Head | 240x240 | Image width 240 mm
FLAIR magnetic resonance.
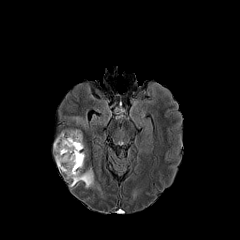
T1-weighted MR image.
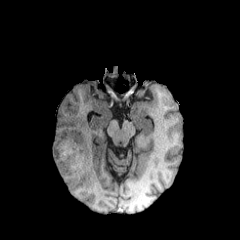
Post-contrast T1-weighted magnetic resonance.
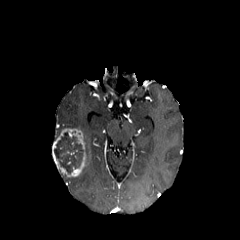
T2-weighted magnetic resonance.
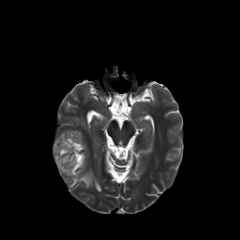
<segmentation>
  <edema>(70,169,102,194), (68,115,89,130)</edema>
  <enhancing_tumor>(53,129,86,176)</enhancing_tumor>
  <non-enhancing_tumor_core>(54,132,83,174)</non-enhancing_tumor_core>
</segmentation>